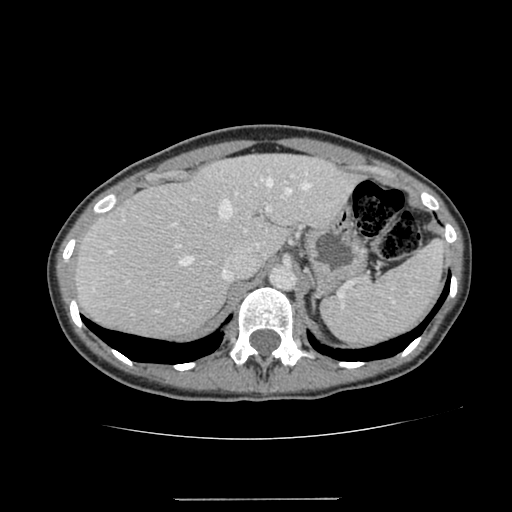

Computed tomography

Liver at l=76, t=154, r=362, b=339.